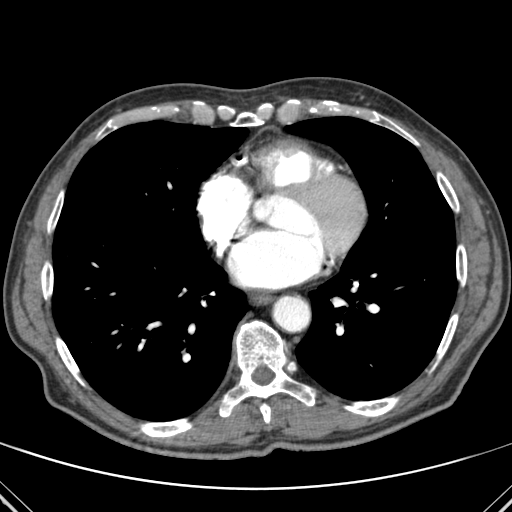 512x512. CT scan slice.

Bone at <box>219,321,314,423</box>, <box>140,419,191,437</box>, <box>322,101,339,111</box>, <box>99,119,117,133</box>, <box>437,172,459,211</box>, <box>47,191,63,232</box>, <box>56,338,83,385</box>, <box>437,314,457,359</box>, <box>41,262,53,299</box>, <box>231,112,263,126</box>, <box>456,245,466,285</box>, <box>287,362,295,371</box>, <box>367,111,418,145</box>, <box>344,397,398,416</box>.
Lung at <box>52,120,248,420</box>, <box>285,117,456,399</box>.